Computed tomography; Abdomen; Slice 326/537
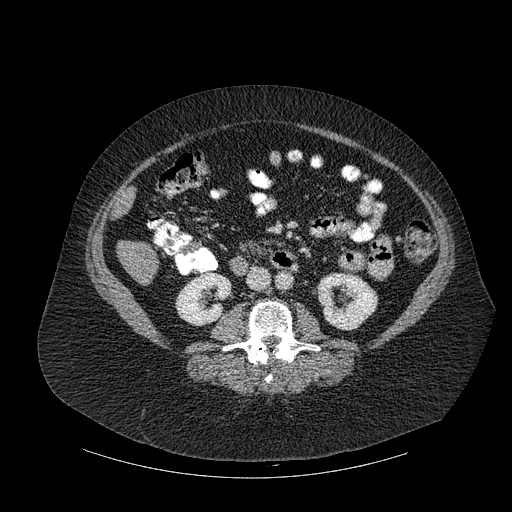
2 liver regions appear at 114,186,135,215; 116,241,159,284. 2 kidney regions are bounded by 176,273,230,325; 318,273,376,329. The bone is bounded by 222,301,319,364.